Image size 512x512; Slice 509 of 836; CT 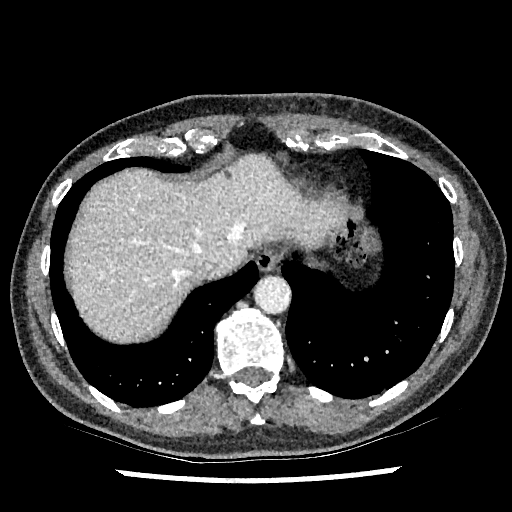 <segmentation>
  <liver>[x1=67, y1=156, x2=344, y2=341]</liver>
  <hepatic_lesion>[x1=224, y1=169, x2=231, y2=177]</hepatic_lesion>
</segmentation>